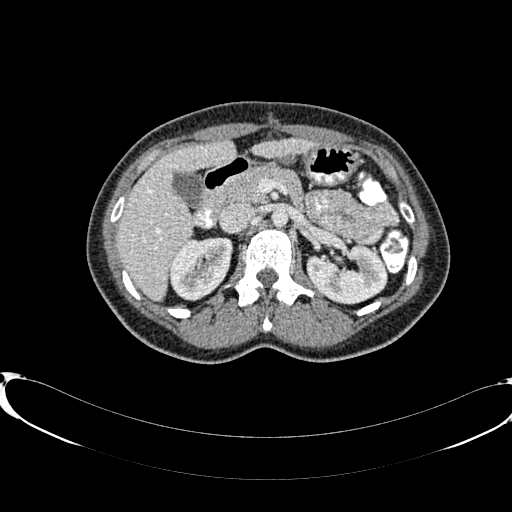

Liver, CT image
liver:
  - [253,139,314,156]
  - [117,140,234,300]
kidney:
  - [308,244,386,302]
  - [171,239,231,298]